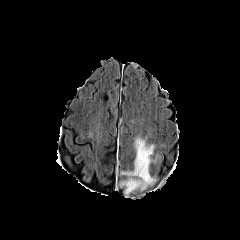
FLAIR magnetic resonance.
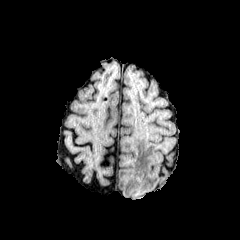
T1-weighted MRI of the same slice.
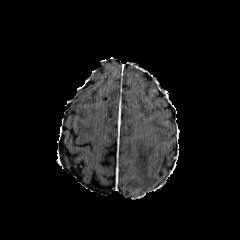
Post-contrast T1-weighted magnetic resonance.
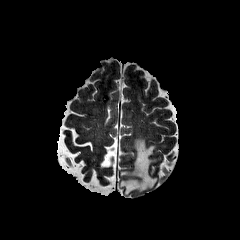
Same slice, T2-weighted MRI.
Brain, Image size 240x240
* edema: x1=119, y1=135, x2=160, y2=197